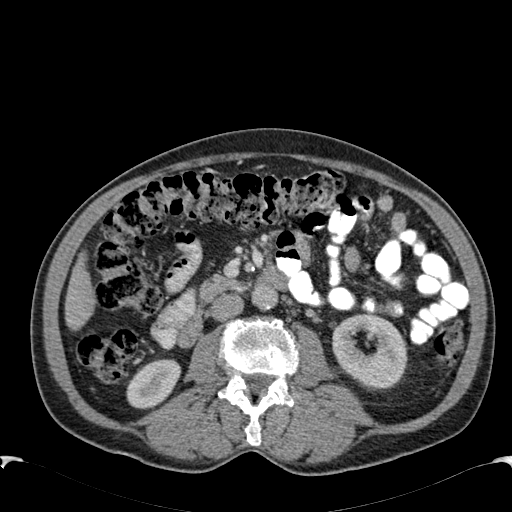 Computed tomography
The liver is located at rect(65, 256, 93, 329). 2 kidney regions are located at rect(333, 319, 406, 388); rect(127, 360, 180, 407).